Computed tomography; Image size 512x512 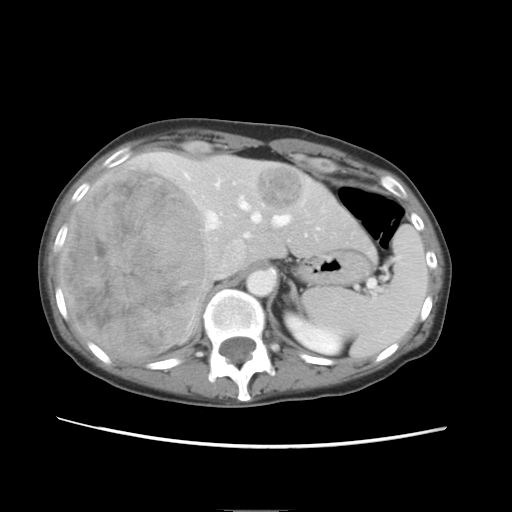

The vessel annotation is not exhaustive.
• liver tumor: box=[256, 166, 304, 210]; box=[59, 168, 210, 357]
• hepatic vessel: box=[206, 212, 218, 229]; box=[246, 233, 248, 235]; box=[185, 172, 189, 178]; box=[239, 196, 248, 208]; box=[274, 215, 288, 224]; box=[253, 212, 259, 221]; box=[215, 179, 220, 186]